FLAIR MRI.
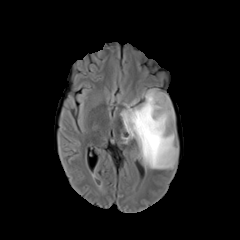
T1-weighted MR.
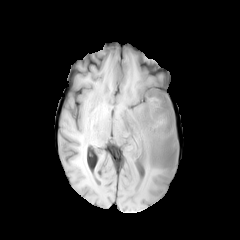
Post-contrast T1-weighted MRI.
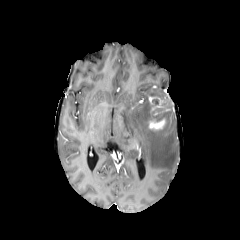
T2-weighted MR image.
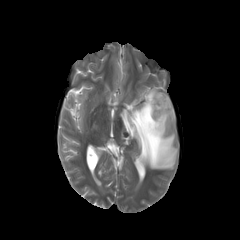
<segmentation>
  <edema>[119, 88, 178, 172]</edema>
  <enhancing_tumor>[149, 119, 165, 129]</enhancing_tumor>
  <non-enhancing_tumor_core>[145, 88, 175, 131]</non-enhancing_tumor_core>
</segmentation>